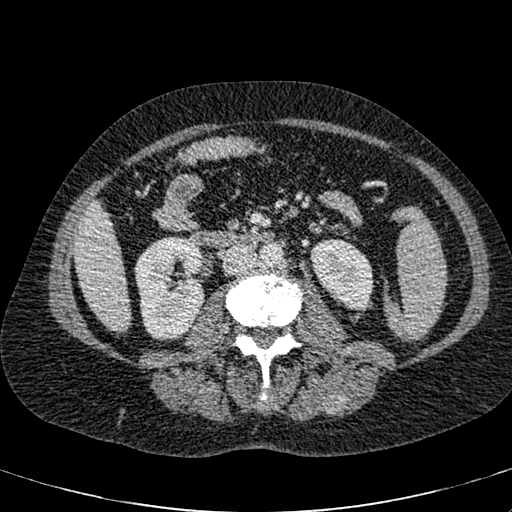

512x512 px. Liver. CT slice.
<segmentation>
  <kidney>[311,239,372,309], [135,237,203,339]</kidney>
  <liver>[75,204,130,330]</liver>
</segmentation>